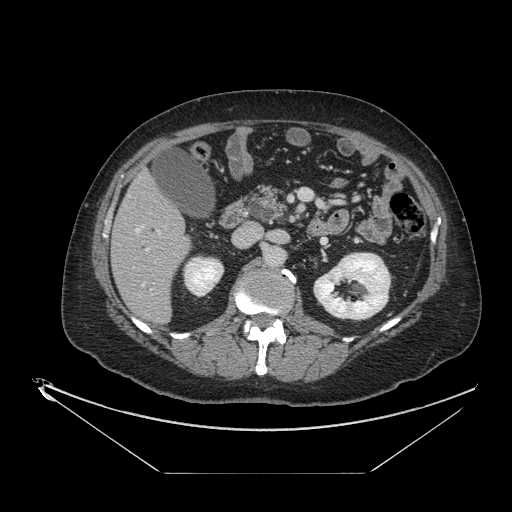
CT image
pancreas: box=[261, 188, 284, 220]